Magnetic resonance; Hippocampus

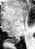
{
  "posterior_hippocampus": [
    "box(10, 38, 20, 42)"
  ]
}